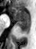
36x49; Hippocampus; Magnetic resonance

Posterior hippocampus = 15, 20, 29, 32.
Anterior hippocampus = 12, 7, 29, 19.